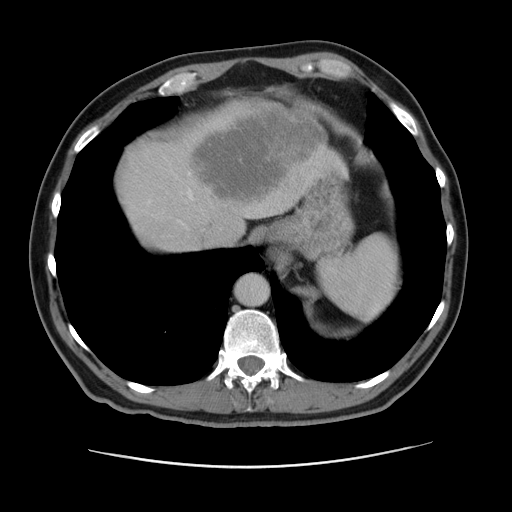
CT image | Abdomen
The liver lesion is located at [191, 106, 326, 201]. The liver is at [118, 103, 339, 245].